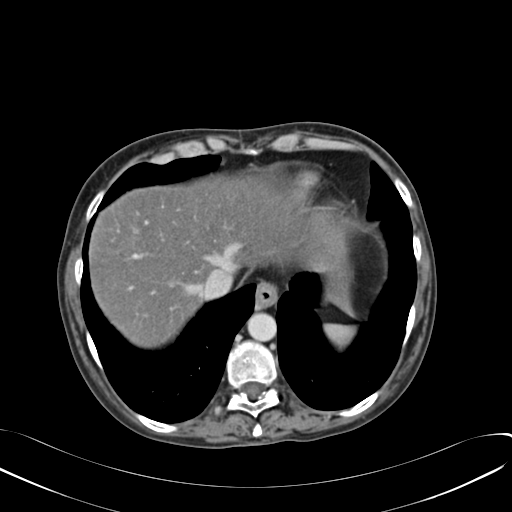

CT slice

Liver — bbox=[90, 178, 347, 348]; bbox=[332, 277, 349, 294].